CT scan slice, Abdomen
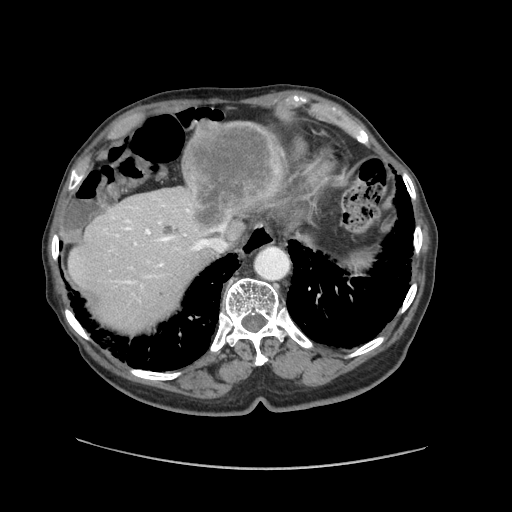
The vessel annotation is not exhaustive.
The liver tumor is at [185,125,279,230]. 7 hepatic vessel regions are located at [191,238,226,251], [134,242,136,245], [156,236,174,241], [210,224,225,230], [159,263,163,266], [183,234,185,235], [159,222,160,223].